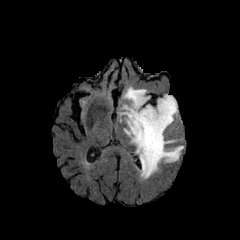
FLAIR MRI.
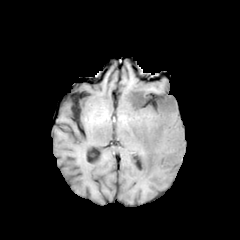
T1-weighted MR.
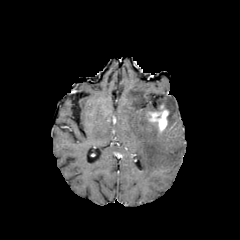
Post-contrast T1-weighted MR of the same slice.
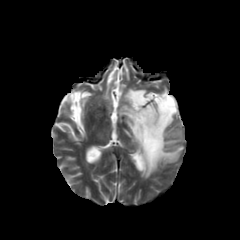
T2-weighted MR image.
Brain; 240x240
Edema at box(117, 86, 183, 178).
Enhancing tumor at box(148, 103, 168, 134).